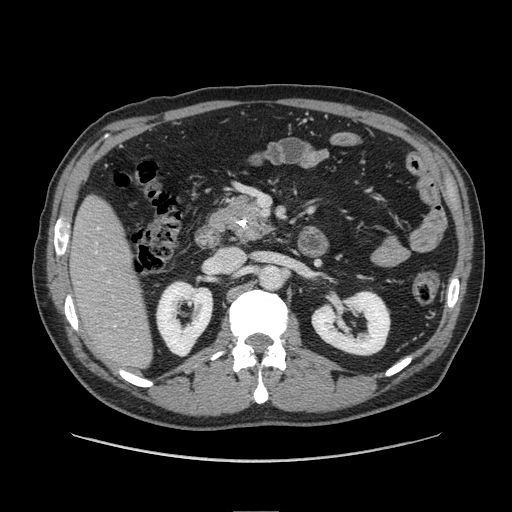

CT slice | Abdomen

pancreatic tumor: x1=240, y1=225, x2=259, y2=239 | pancreas: x1=207, y1=193, x2=276, y2=245